CT slice 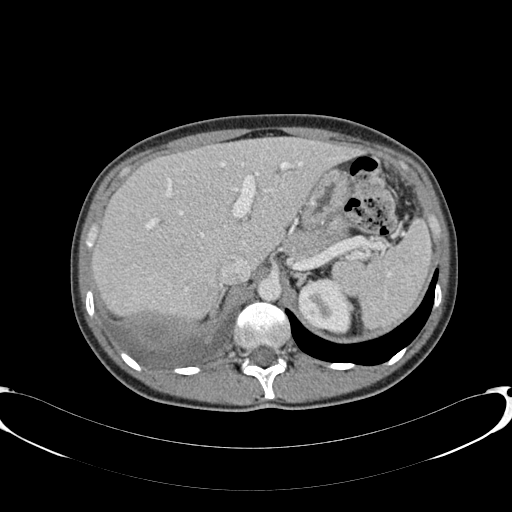

<segmentation>
  <kidney>l=299, t=280, r=349, b=331</kidney>
  <liver>l=91, t=138, r=366, b=330</liver>
</segmentation>